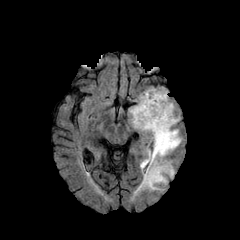
FLAIR magnetic resonance.
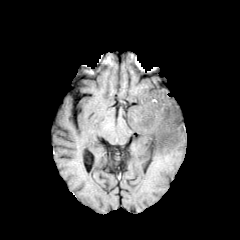
Same slice, T1-weighted MRI.
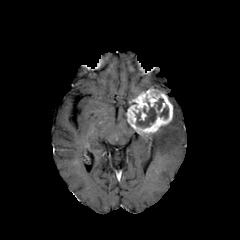
Post-contrast T1-weighted magnetic resonance.
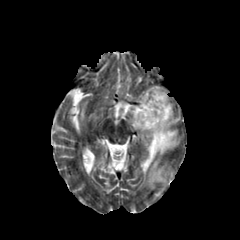
Same slice, T2-weighted magnetic resonance.
The enhancing tumor is bounded by <box>127,87,173,138</box>. 2 non-enhancing tumor core regions are located at <box>160,107,168,118</box>, <box>136,108,156,126</box>. The edema appears at <box>140,115,181,187</box>.